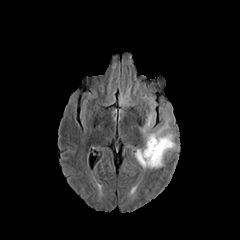
FLAIR MR image.
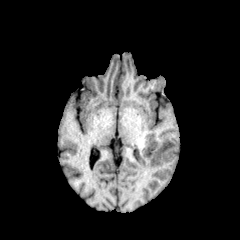
Same slice, T1-weighted MR image.
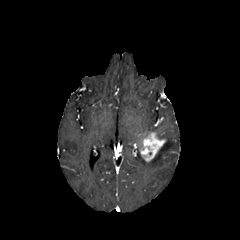
Post-contrast T1-weighted magnetic resonance.
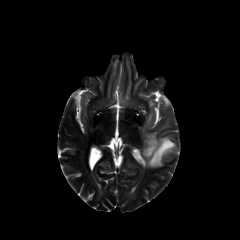
Same slice, T2-weighted MR image.
240x240 px
Findings:
• edema: x1=137 y1=133 x2=176 y2=168
• enhancing tumor: x1=138 y1=132 x2=165 y2=162